CT image | 512x512
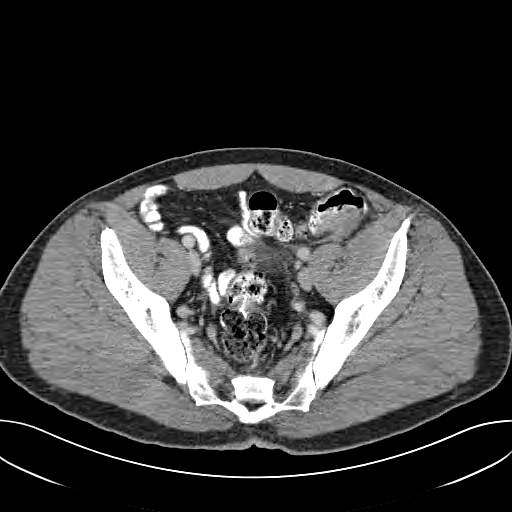

The colon tumor is located at {"x1": 314, "y1": 207, "x2": 361, "y2": 236}.